Slice 108 of 155. 240x240 px. Brain.
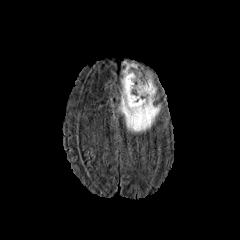
FLAIR MR image.
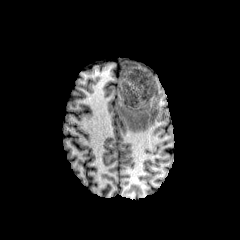
T1-weighted magnetic resonance.
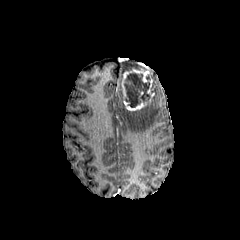
Post-contrast T1-weighted MR.
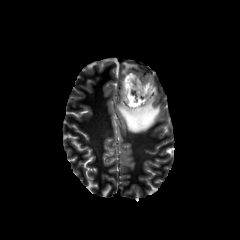
T2-weighted MR of the same slice.
non-enhancing tumor core: (x1=124, y1=73, x2=150, y2=107) | edema: (x1=118, y1=96, x2=162, y2=133), (x1=122, y1=62, x2=137, y2=73) | enhancing tumor: (x1=121, y1=68, x2=154, y2=110)